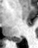

MRI slice; Medial temporal lobe
Posterior hippocampus: 13, 38, 22, 42.